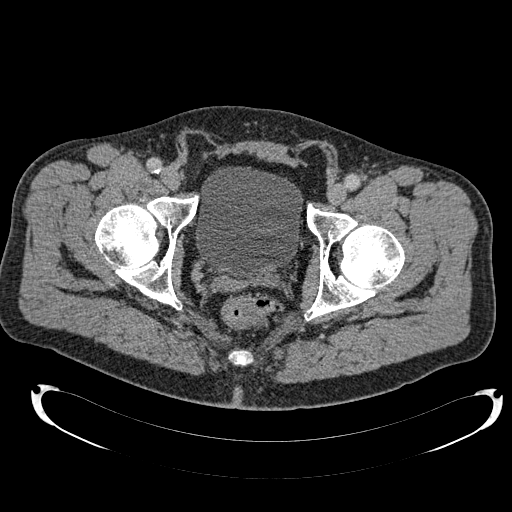

CT; 512x512
Annotated regions:
* urinary bladder: region(195, 166, 302, 276)